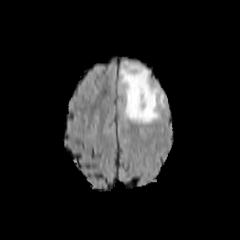
FLAIR MR image.
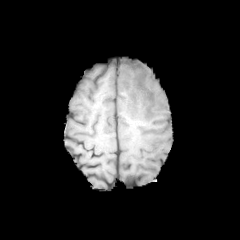
Same slice, T1-weighted MRI.
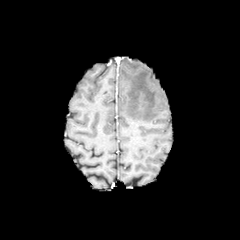
Post-contrast T1-weighted MR image of the same slice.
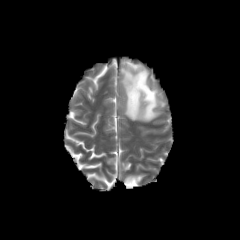
Same slice, T2-weighted magnetic resonance.
Brain.
Findings:
- edema: box=[121, 63, 159, 123]